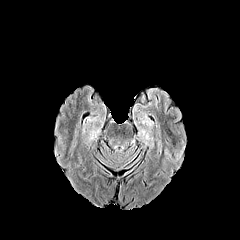
FLAIR magnetic resonance.
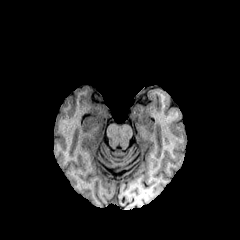
T1-weighted MR image.
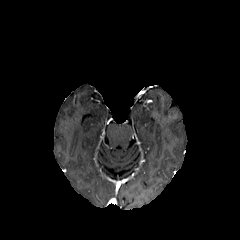
Same slice, post-contrast T1-weighted MRI.
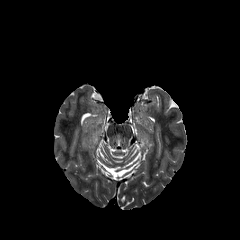
T2-weighted MR image of the same slice.
The edema lies within (142, 134, 152, 142).